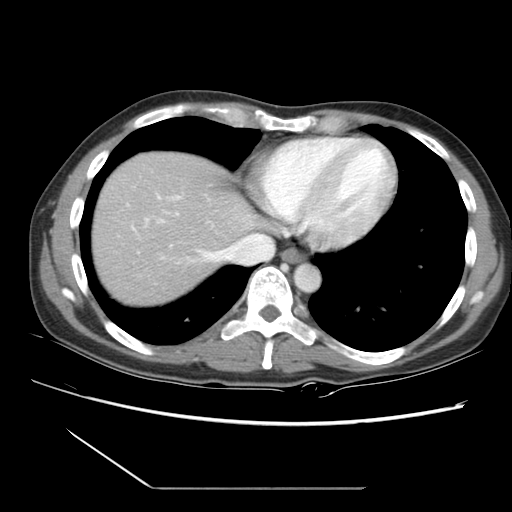
Liver; Computed tomography
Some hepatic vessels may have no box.
hepatic vessel: 197:237:269:263, 162:257:164:258, 145:219:148:225, 246:222:251:226, 176:213:178:215, 158:219:163:223, 169:196:180:200, 189:260:194:262, 132:227:136:232, 157:195:161:200